240x240 px; Brain; Field of view 240 mm wide, 1.00 mm slice spacing
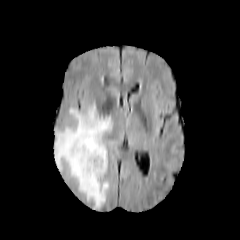
FLAIR MR image.
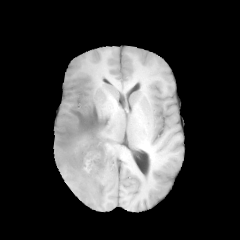
Same slice, T1-weighted MR.
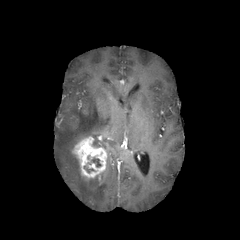
Post-contrast T1-weighted MR image.
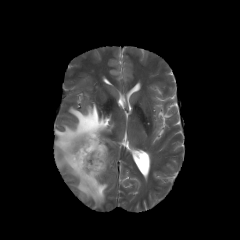
Same slice, T2-weighted magnetic resonance.
Enhancing tumor: rect(72, 136, 107, 179).
Non-enhancing tumor core: rect(91, 157, 100, 167); rect(83, 165, 96, 173).
Edema: rect(54, 102, 113, 207).